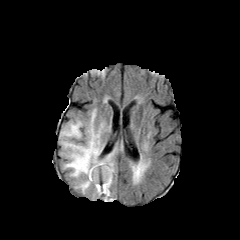
FLAIR MRI.
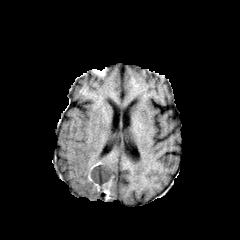
T1-weighted MR image of the same slice.
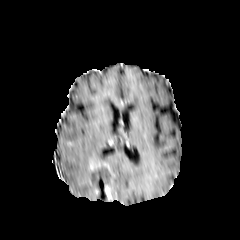
Same slice, post-contrast T1-weighted MR image.
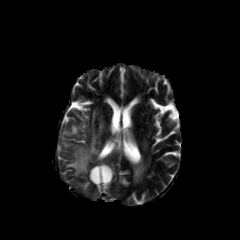
T2-weighted MR.
Brain
<segmentation>
  <enhancing_tumor>[x1=90, y1=162, x2=111, y2=174], [x1=105, y1=185, x2=110, y2=197]</enhancing_tumor>
  <edema>[x1=135, y1=165, x2=143, y2=176], [x1=59, y1=109, x2=121, y2=198], [x1=97, y1=188, x2=111, y2=201]</edema>
  <non-enhancing_tumor_core>[x1=90, y1=166, x2=112, y2=191]</non-enhancing_tumor_core>
</segmentation>